Computed tomography 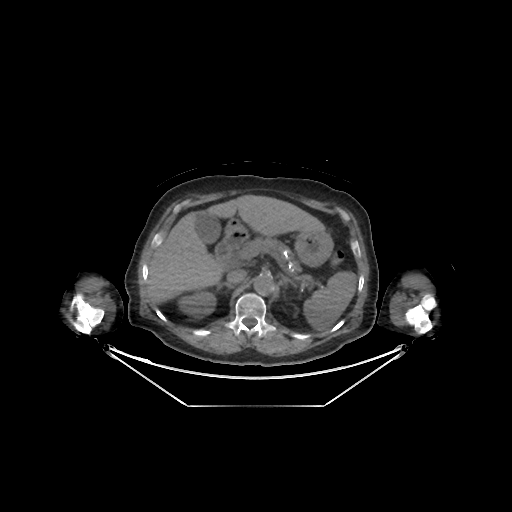

bone:
  - (x1=194, y1=330, x2=209, y2=335)
  - (x1=232, y1=294, x2=267, y2=336)
  - (x1=332, y1=321, x2=343, y2=331)
  - (x1=405, y1=295, x2=434, y2=333)
  - (x1=72, y1=295, x2=103, y2=333)
  - (x1=143, y1=265, x2=147, y2=279)
  - (x1=359, y1=276, x2=363, y2=290)
kidney:
  - (x1=177, y1=289, x2=216, y2=318)
liver:
  - (x1=146, y1=213, x2=221, y2=299)
  - (x1=208, y1=196, x2=323, y2=235)